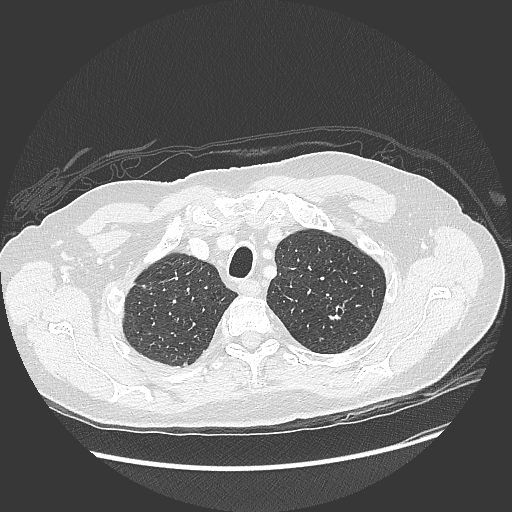
CT slice, 512x512 px, Lung
Lung tumor: x1=138 y1=283 x2=145 y2=289.